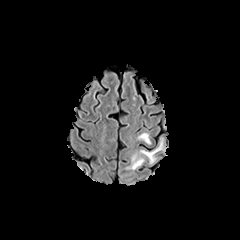
FLAIR MRI.
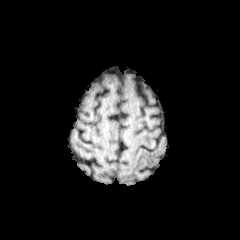
T1-weighted MRI.
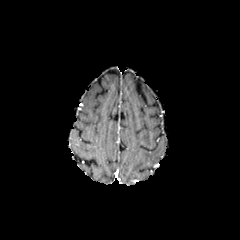
Same slice, post-contrast T1-weighted MRI.
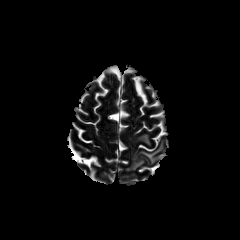
Same slice, T2-weighted MR image.
Edema: 140,138,165,164; 126,153,145,170; 137,133,150,145.